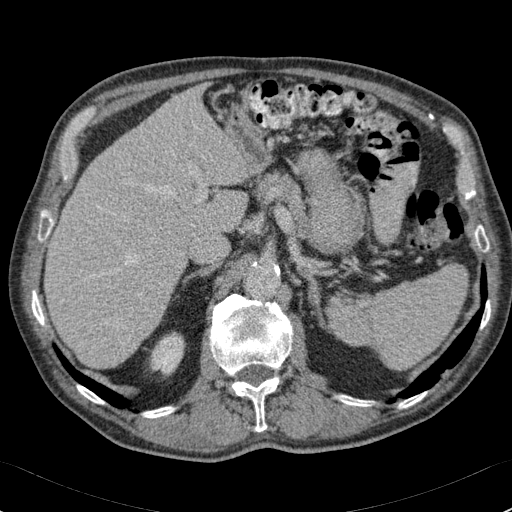 CT. Liver.
Kidney: bbox(152, 336, 182, 372).
Liver: bbox(45, 85, 247, 367).